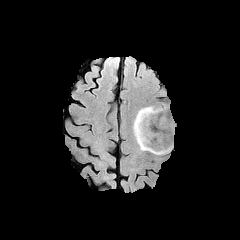
FLAIR magnetic resonance.
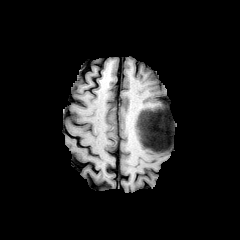
Same slice, T1-weighted MR.
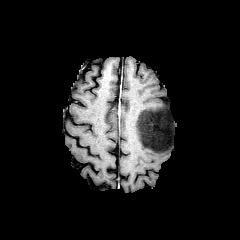
Post-contrast T1-weighted MR.
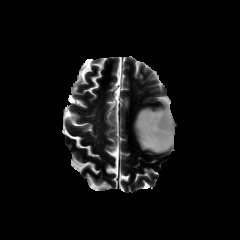
T2-weighted MR.
Head
2 edema regions are bounded by (134, 117, 139, 143), (140, 137, 172, 154). The non-enhancing tumor core is bounded by (136, 108, 169, 151).